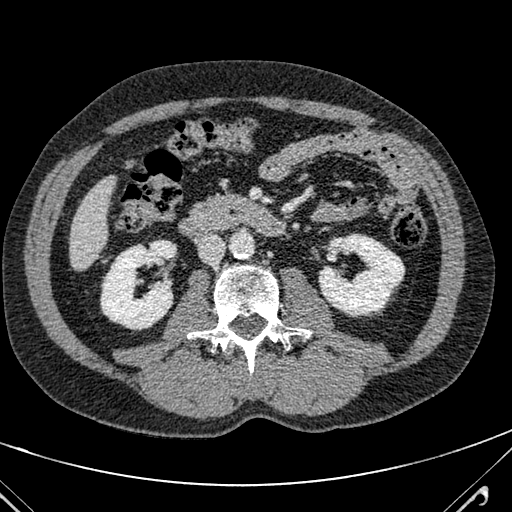
Image size 512x512; CT slice
liver: 71, 177, 114, 267